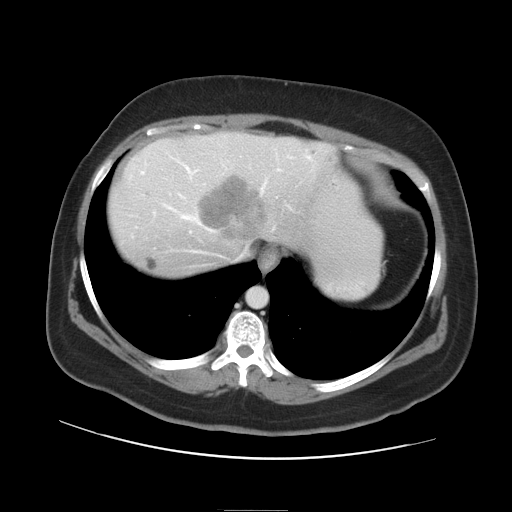

CT scan slice, 512x512

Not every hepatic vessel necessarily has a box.
{
  "liver_tumor": [
    "rect(198, 177, 266, 240)"
  ],
  "hepatic_vessel": [
    "rect(239, 253, 243, 257)",
    "rect(276, 168, 281, 171)",
    "rect(261, 179, 267, 192)",
    "rect(182, 164, 195, 178)",
    "rect(166, 206, 199, 224)",
    "rect(184, 249, 206, 253)",
    "rect(287, 155, 292, 158)"
  ]
}